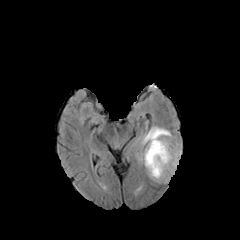
FLAIR MR image.
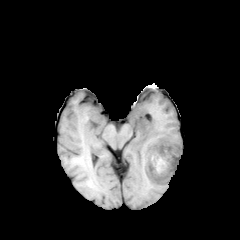
Same slice, T1-weighted MR.
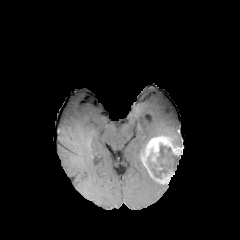
Post-contrast T1-weighted magnetic resonance.
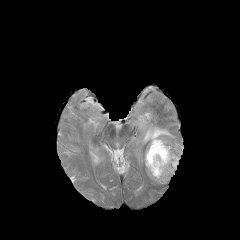
Same slice, T2-weighted MRI.
240x240. Brain.
Segmented structures:
* non-enhancing tumor core: [146, 143, 180, 179]
* edema: [130, 120, 182, 164]
* enhancing tumor: [155, 172, 174, 184], [141, 136, 183, 178]